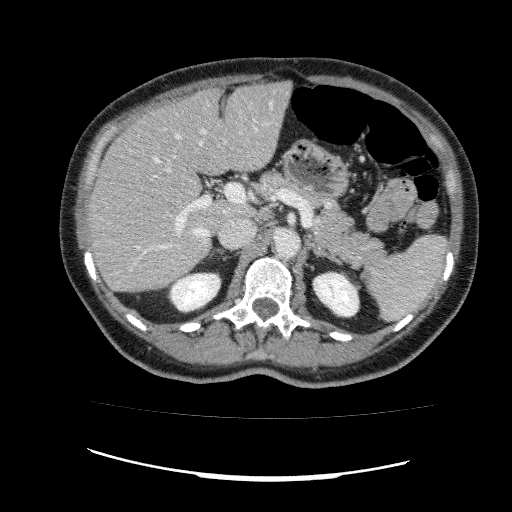 Liver; CT image

- liver: <bbox>86, 80, 293, 290</bbox>
- kidney: <bbox>171, 274, 219, 310</bbox>, <bbox>314, 273, 358, 315</bbox>